Slice 84 of 122 | 320x320 px | MRI 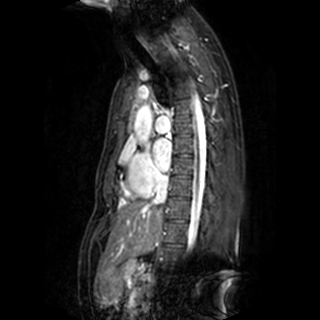

The left atrium is at bbox=[152, 138, 171, 171].